FLAIR MR.
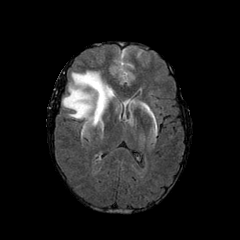
T1-weighted MR image.
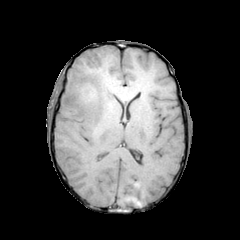
Post-contrast T1-weighted MR image.
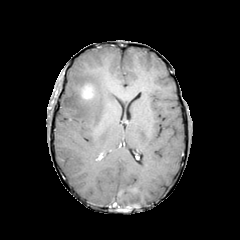
T2-weighted MR.
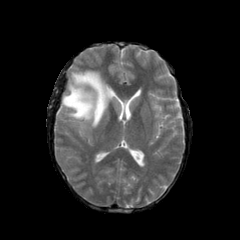
The enhancing tumor is bounded by <bbox>82, 86, 93, 98</bbox>. The edema appears at <bbox>62, 71, 115, 127</bbox>.